FLAIR MRI.
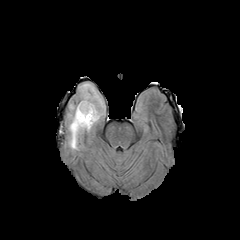
T1-weighted MR.
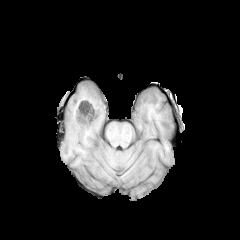
Post-contrast T1-weighted MR.
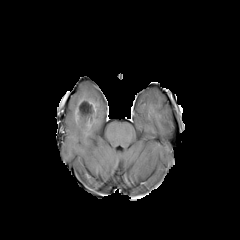
T2-weighted MRI.
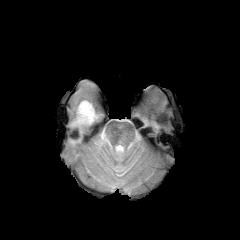
{"edema": ["[68, 83, 105, 150]"], "non-enhancing_tumor_core": ["[78, 100, 97, 121]"]}